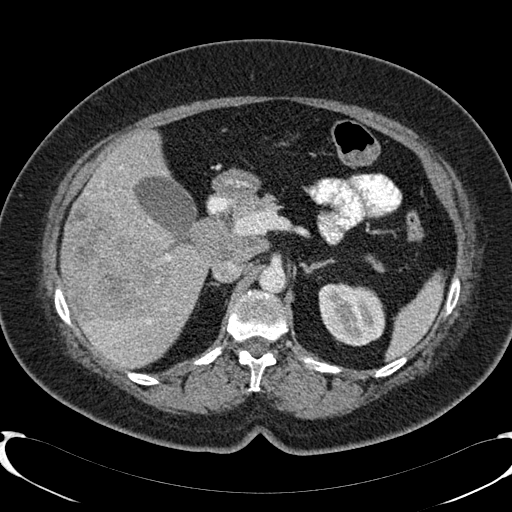

CT image. Liver lesion: [65,203,170,320].
Kidney: [319,284,383,345].
Liver: [62,218,71,303], [77,129,210,367].